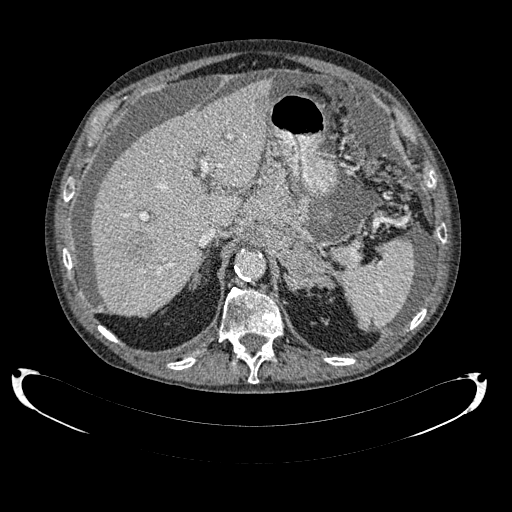 Abdomen; CT image

liver:
  - 90, 79, 272, 315
liver_lesion:
  - 123, 234, 150, 262